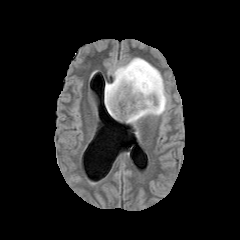
FLAIR magnetic resonance.
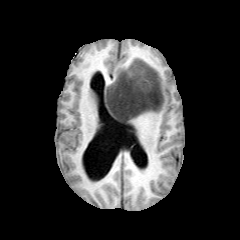
T1-weighted MR image.
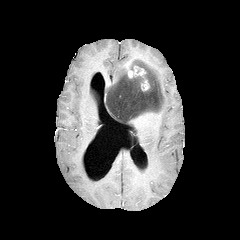
Post-contrast T1-weighted MRI.
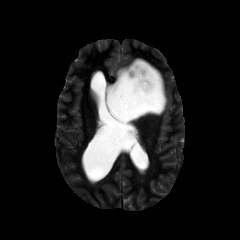
T2-weighted MRI of the same slice.
The non-enhancing tumor core appears at (x1=105, y1=60, x2=163, y2=123). 2 enhancing tumor regions appear at (x1=126, y1=64, x2=147, y2=78), (x1=140, y1=78, x2=150, y2=91). The edema is located at (x1=105, y1=56, x2=169, y2=124).